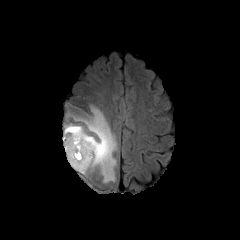
FLAIR MRI.
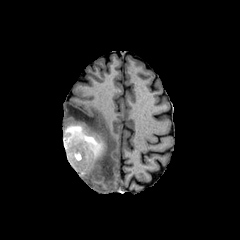
T1-weighted MR of the same slice.
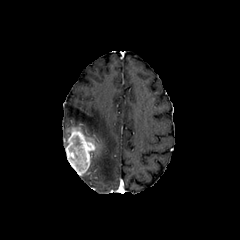
Post-contrast T1-weighted MR image.
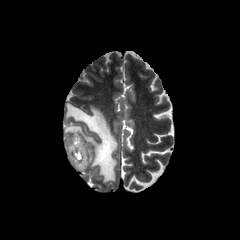
Same slice, T2-weighted MRI.
2 enhancing tumor regions appear at x1=65, y1=142, x2=73, y2=158; x1=68, y1=131, x2=94, y2=174. The edema lies within x1=65, y1=104, x2=117, y2=182. 3 non-enhancing tumor core regions appear at x1=84, y1=136, x2=104, y2=158; x1=64, y1=126, x2=83, y2=134; x1=68, y1=135, x2=87, y2=170.